FLAIR magnetic resonance.
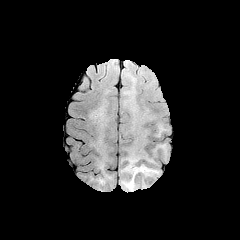
T1-weighted MRI.
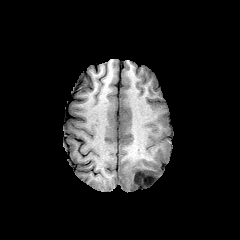
Post-contrast T1-weighted MR image.
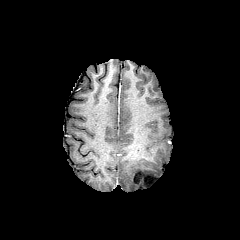
T2-weighted MR image.
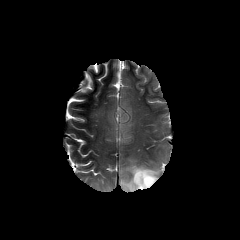
- non-enhancing tumor core: <bbox>134, 169, 156, 187</bbox>
- edema: <bbox>121, 158, 160, 190</bbox>